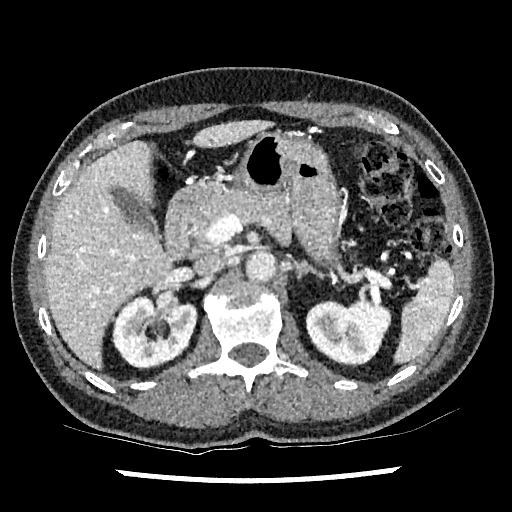
512x512 px, CT, Abdomen
Liver: rect(194, 119, 272, 146); rect(45, 142, 173, 369).
Kidney: rect(307, 302, 389, 363); rect(114, 294, 195, 366).